240x240 px; Brain
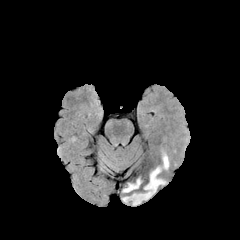
FLAIR MRI.
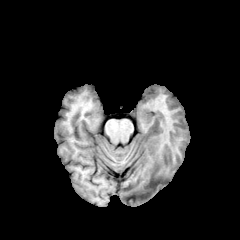
T1-weighted MR image of the same slice.
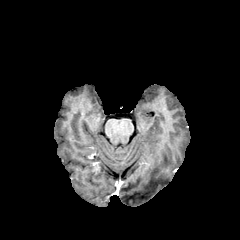
Post-contrast T1-weighted magnetic resonance.
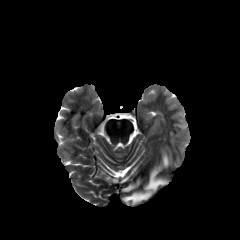
T2-weighted MRI.
2 edema regions are located at rect(121, 153, 169, 204); rect(122, 178, 141, 193).